FLAIR magnetic resonance.
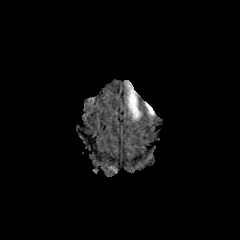
T1-weighted magnetic resonance.
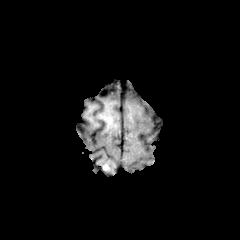
Post-contrast T1-weighted MR image.
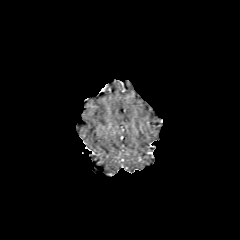
T2-weighted MR image.
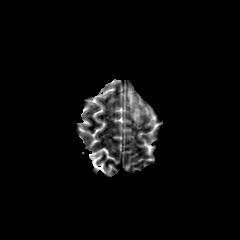
Head
The edema is at l=128, t=87, r=139, b=118.